FLAIR MR.
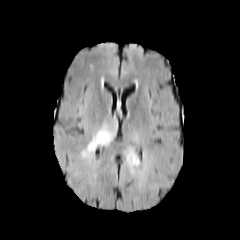
T1-weighted magnetic resonance.
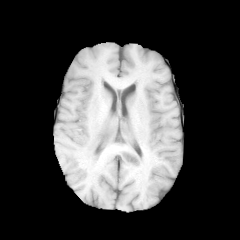
Post-contrast T1-weighted magnetic resonance.
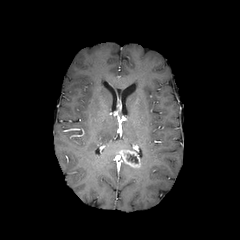
T2-weighted magnetic resonance.
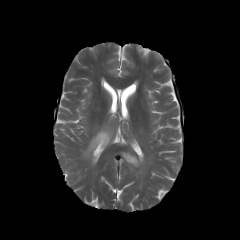
Brain | Image size 240x240
Findings:
• enhancing tumor: box=[119, 149, 140, 167]
• non-enhancing tumor core: box=[125, 153, 138, 164]
• edema: box=[81, 124, 114, 161]